CT image. 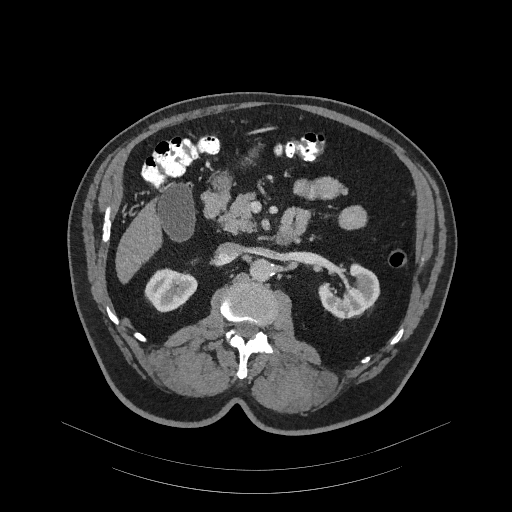
pancreas:
  - bbox=[221, 193, 254, 232]